Image size 512x512; Image width 411 mm; CT slice
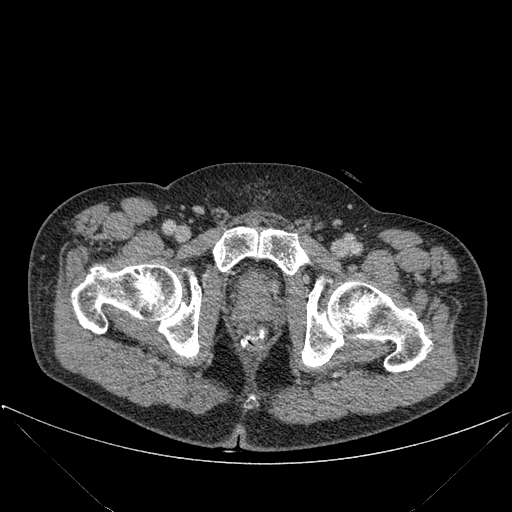
Segmented structures:
• bone: box(71, 265, 200, 357); box(302, 278, 431, 371); box(213, 227, 309, 274)